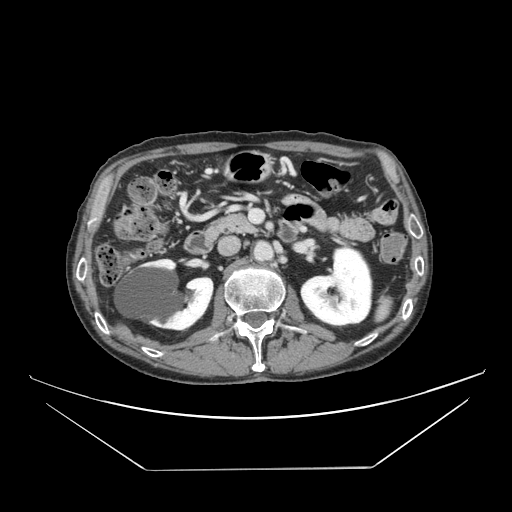

CT.

The pancreas is at box(213, 210, 258, 236).